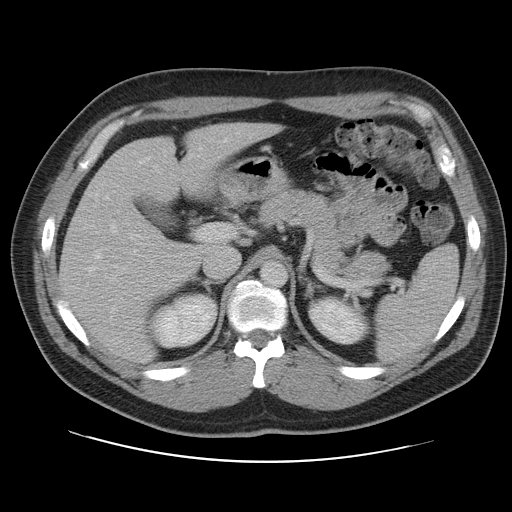 Abdomen | CT image
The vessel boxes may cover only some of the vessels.
hepatic vessel: (x1=95, y1=251, x2=99, y2=258), (x1=152, y1=230, x2=154, y2=231), (x1=111, y1=224, x2=115, y2=231), (x1=181, y1=244, x2=184, y2=246), (x1=170, y1=243, x2=173, y2=245), (x1=150, y1=261, x2=151, y2=266), (x1=129, y1=234, x2=139, y2=239), (x1=87, y1=267, x2=94, y2=275), (x1=111, y1=308, x2=114, y2=312), (x1=157, y1=234, x2=165, y2=245), (x1=134, y1=249, x2=136, y2=253)